Image size 512x512. CT image.
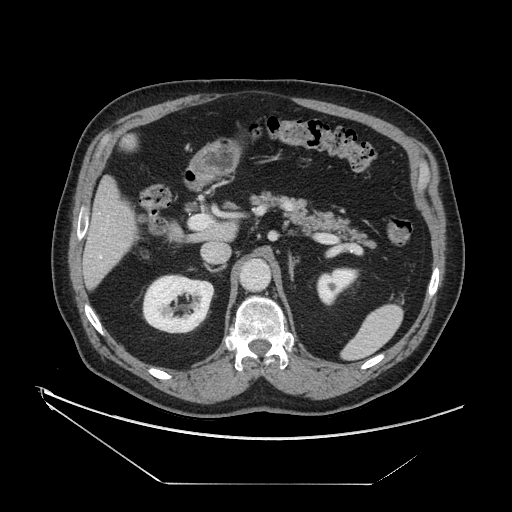 pancreas: l=250, t=190, r=374, b=246